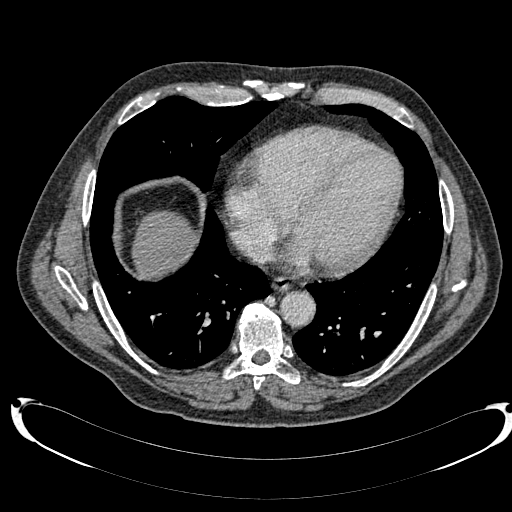 CT image. Abdomen.
Liver = bbox=[132, 211, 194, 278].